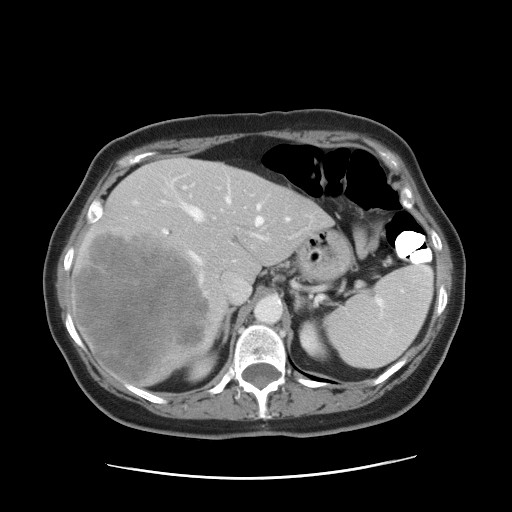

512x512, Computed tomography
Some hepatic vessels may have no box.
Liver tumor: x1=74, y1=234, x2=214, y2=383.
Hepatic vessel: x1=226, y1=186, x2=230, y2=203; x1=190, y1=253, x2=202, y2=264; x1=255, y1=216, x2=262, y2=225; x1=184, y1=205, x2=203, y2=220; x1=162, y1=201, x2=164, y2=203; x1=232, y1=260, x2=236, y2=262; x1=183, y1=186, x2=187, y2=188; x1=163, y1=230, x2=167, y2=234; x1=134, y1=201, x2=136, y2=203; x1=168, y1=179, x2=176, y2=185; x1=257, y1=205, x2=260, y2=209; x1=286, y1=218, x2=289, y2=220; x1=251, y1=234, x2=266, y2=240; x1=201, y1=273, x2=203, y2=280; x1=223, y1=273, x2=251, y2=302.